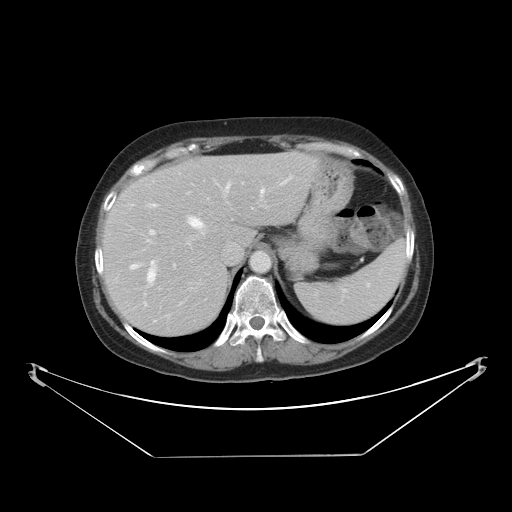

CT slice | 512x512 px

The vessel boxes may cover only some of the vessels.
9 hepatic vessel regions are located at region(147, 260, 155, 282); region(260, 189, 264, 194); region(187, 242, 189, 243); region(144, 302, 146, 305); region(148, 204, 156, 206); region(130, 264, 139, 268); region(225, 184, 229, 191); region(149, 230, 154, 234); region(188, 217, 202, 228).